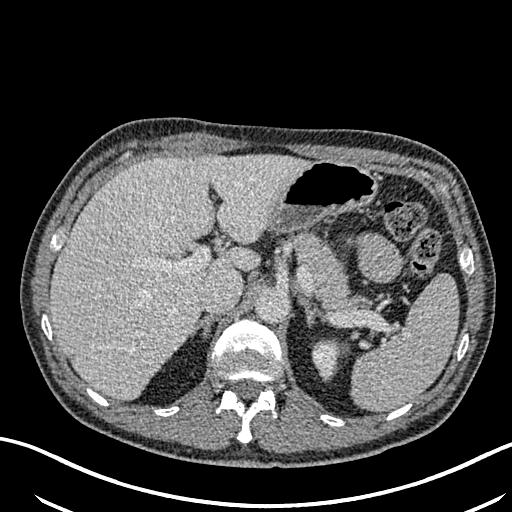

CT image, Abdomen
Segmented structures:
* kidney: [314,345,335,374]
* liver: [50,155,309,399]